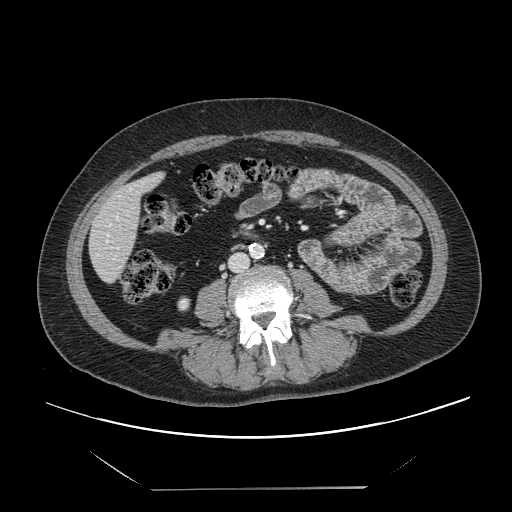
CT; Liver

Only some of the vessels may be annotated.
hepatic vessel: 109:224:110:225, 116:215:118:219, 107:233:109:237, 129:188:131:190, 106:239:108:243